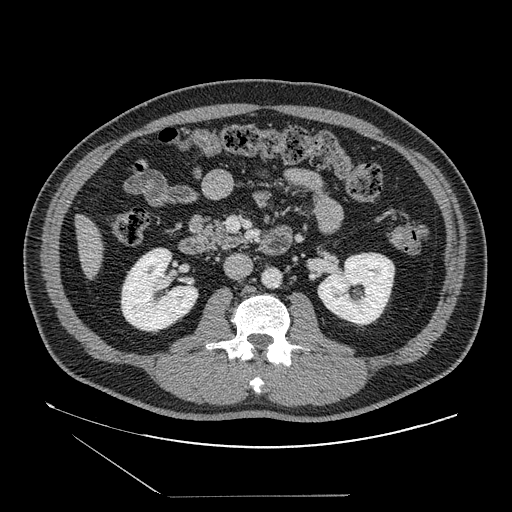 Abdomen; CT; 512x512
Pancreas: bounding box [187,214,235,252].